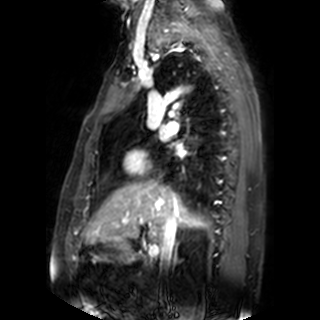

Heart; 320x320 px; MRI slice
Left atrium — l=158, t=129, r=168, b=140; l=174, t=145, r=185, b=154.